CT image, Slice 39 of 77, Abdomen
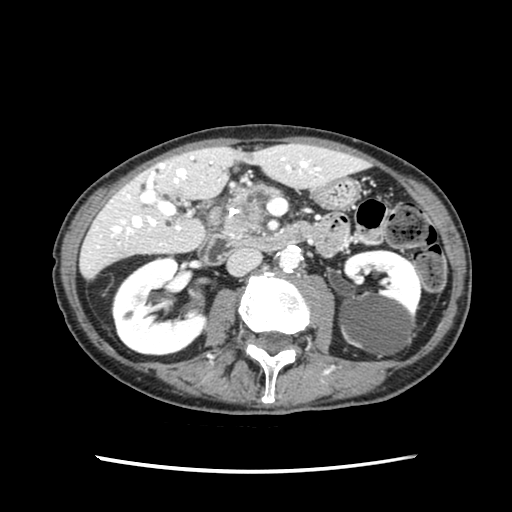
The pancreas is bounded by (226, 184, 278, 235). The pancreatic tumor is located at (239, 203, 256, 220).